Abdomen; Computed tomography; Field of view 369 mm wide, 1.50 mm slice spacing

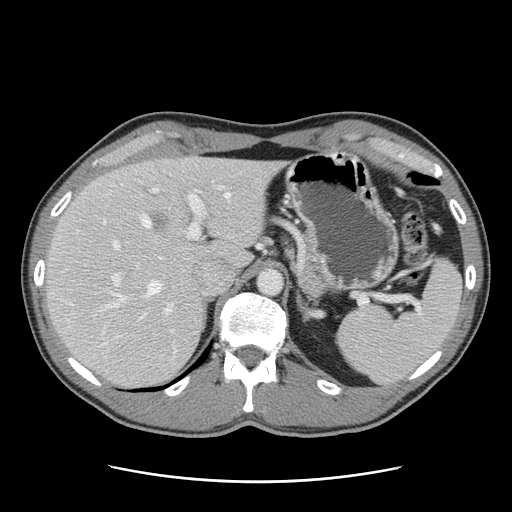

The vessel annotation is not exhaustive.
Liver tumor: (left=151, top=213, right=165, bottom=229).
Largest 15 of 18 hepatic vessel regions: (left=188, top=189, right=205, bottom=217), (left=113, top=241, right=119, bottom=248), (left=151, top=188, right=156, bottom=191), (left=103, top=220, right=104, bottom=223), (left=141, top=216, right=150, bottom=227), (left=112, top=275, right=119, bottom=285), (left=173, top=347, right=176, bottom=354), (left=65, top=301, right=72, bottom=304), (left=145, top=281, right=160, bottom=296), (left=164, top=303, right=172, bottom=312), (left=109, top=293, right=124, bottom=306), (left=140, top=314, right=144, bottom=318), (left=187, top=224, right=199, bottom=238), (left=218, top=186, right=222, bottom=188), (left=225, top=193, right=228, bottom=197).